Field of view 380x380 mm, CT image, Slice 65/131

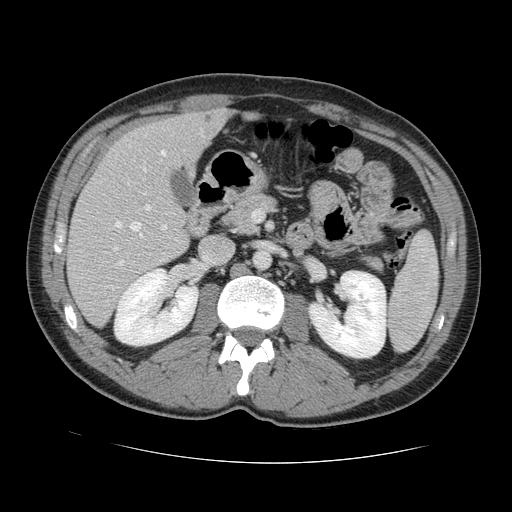

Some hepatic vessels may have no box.
Hepatic vessel: x1=145 y1=205 x2=149 y2=209, x1=118 y1=261 x2=122 y2=264, x1=167 y1=212 x2=170 y2=213, x1=161 y1=225 x2=165 y2=228, x1=105 y1=286 x2=111 y2=287, x1=161 y1=151 x2=164 y2=154, x1=141 y1=161 x2=145 y2=171, x1=130 y1=222 x2=141 y2=236, x1=114 y1=247 x2=116 y2=250, x1=115 y1=221 x2=120 y2=226, x1=142 y1=178 x2=144 y2=180, x1=144 y1=192 x2=145 y2=194.